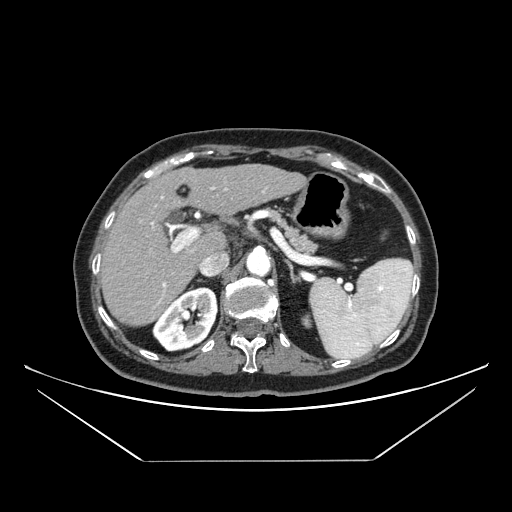
CT slice | Abdomen

Pancreas = box=[264, 208, 317, 254].